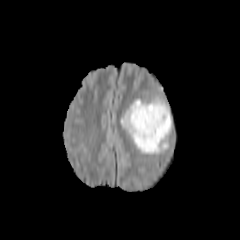
FLAIR magnetic resonance.
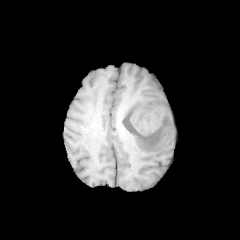
T1-weighted magnetic resonance of the same slice.
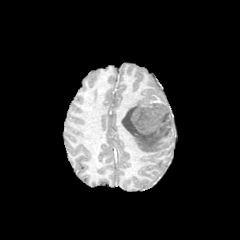
Post-contrast T1-weighted MR image.
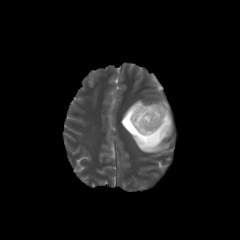
Same slice, T2-weighted MR.
240x240 px. Brain.
* edema: [155, 100, 171, 116], [120, 98, 169, 154]
* non-enhancing tumor core: [122, 102, 171, 139]